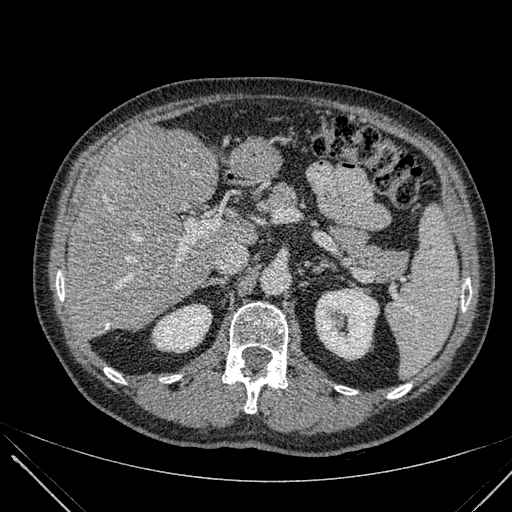

CT scan slice
Liver at (220,142,278,184), (67,126,257,336).
Kidney at (316,289,378,358), (153,305,211,351).